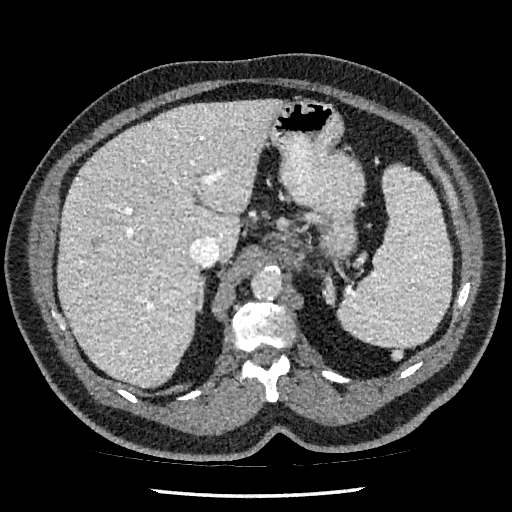 Abdomen. 512x512. Computed tomography.

liver:
  - rect(57, 99, 280, 386)